Slice 6/605, CT

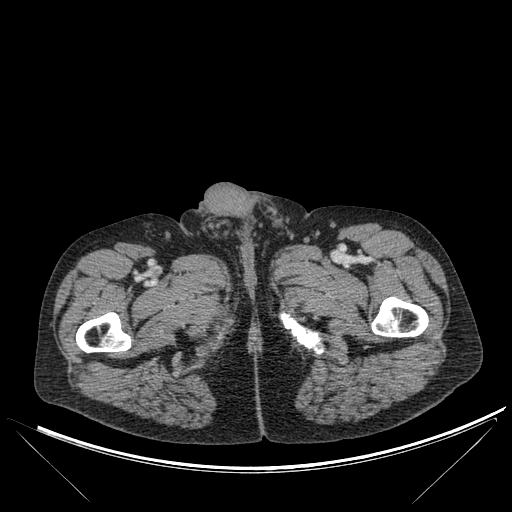
bone:
  - region(281, 313, 323, 353)
  - region(76, 312, 130, 352)
  - region(371, 297, 428, 337)